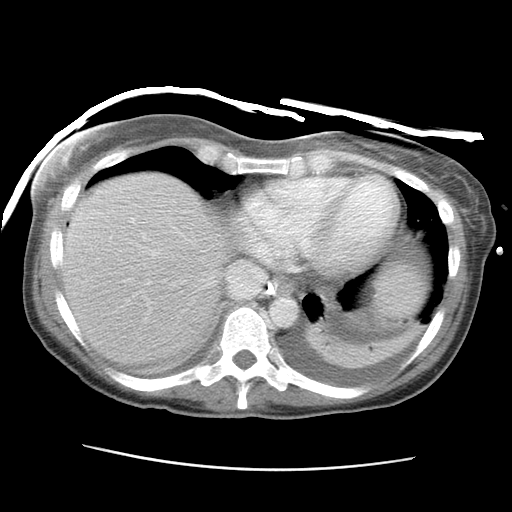

512x512 px | CT
* liver: bbox=[375, 265, 425, 319]; bbox=[61, 173, 241, 364]
* focal liver lesion: bbox=[364, 283, 373, 303]